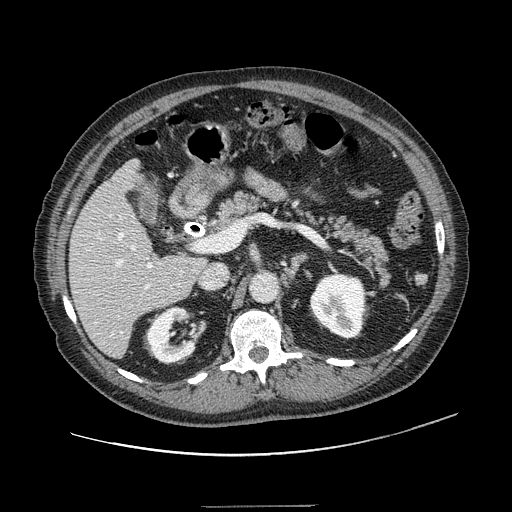
CT slice

pancreas:
  - 207,191,390,289